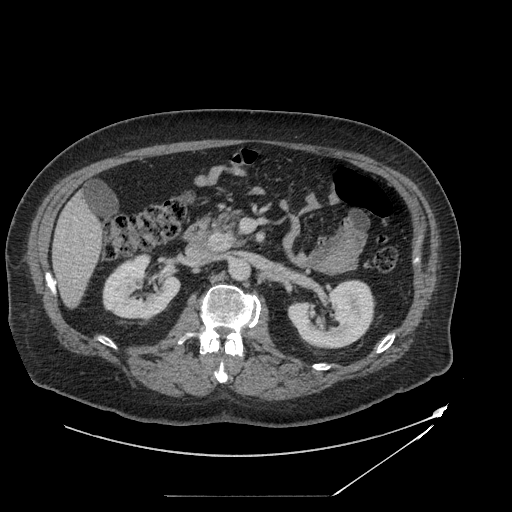
CT. The pancreas is at [202,205,247,252]. The pancreatic tumor is located at [208,233,233,252].